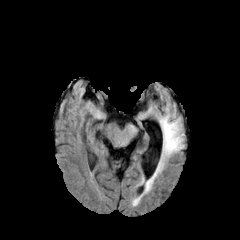
FLAIR MR image.
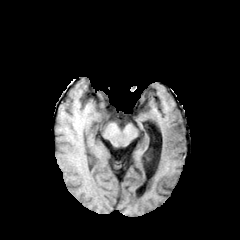
T1-weighted MR image.
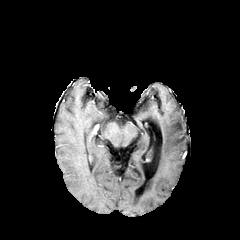
Post-contrast T1-weighted MR.
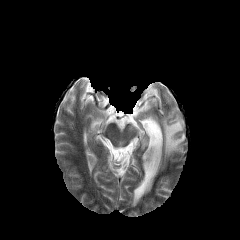
T2-weighted MR.
Brain; 240x240 px
<segmentation>
  <edema>140,112,183,193; 132,195,141,205</edema>
</segmentation>